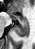
35x49 px; Medial temporal lobe; MR image
posterior_hippocampus:
  - 14,21,27,36
anterior_hippocampus:
  - 9,12,26,20